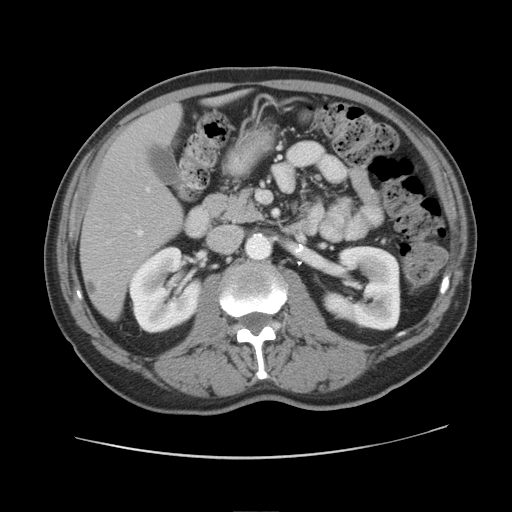

Computed tomography | Abdomen
Pancreas: bounding box <bbox>222, 184, 262, 225</bbox>.